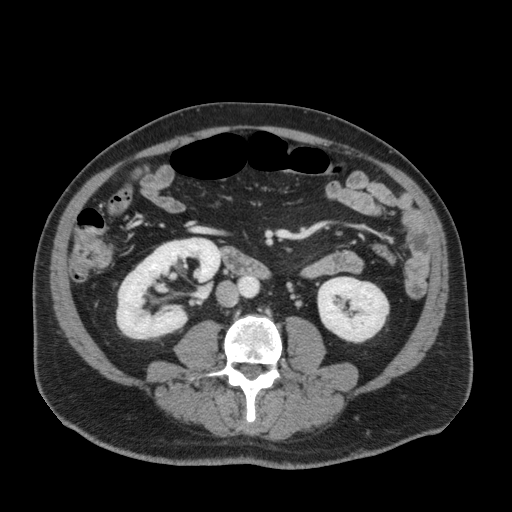

Computed tomography
2 kidney regions appear at (left=318, top=277, right=388, bottom=341), (left=117, top=238, right=220, bottom=338).